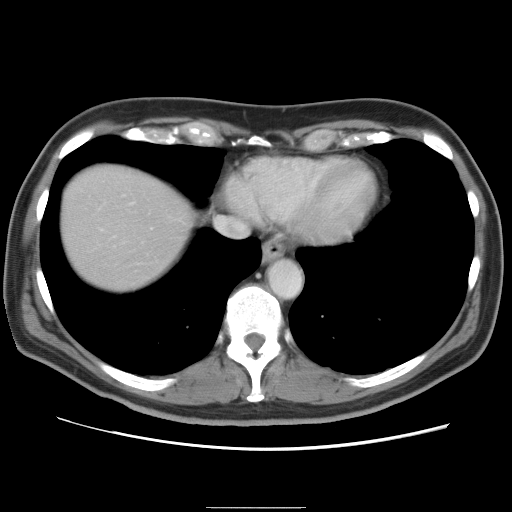

CT

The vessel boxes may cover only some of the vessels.
Hepatic vessel — (left=130, top=202, right=133, bottom=203).